CT scan slice; Slice 111/761
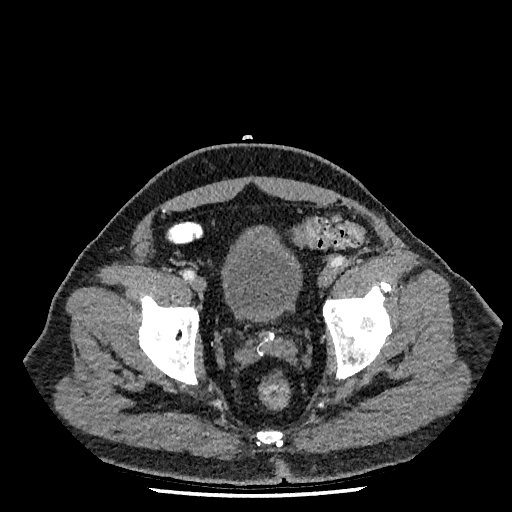 Urinary bladder = <bbox>221, 225, 302, 324</bbox>.